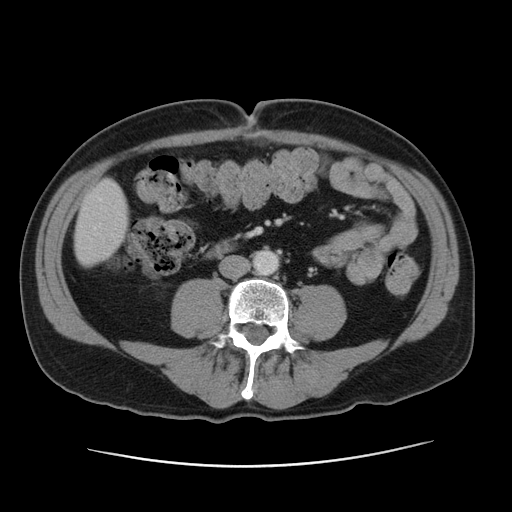
512x512 px; CT scan slice

Segmented structures:
* liver: left=73, top=182, right=129, bottom=263